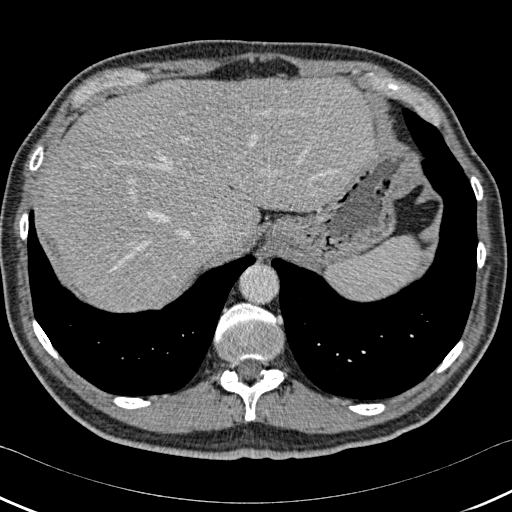 Computed tomography | Abdomen
<segmentation>
  <bone>left=29, top=146, right=42, bottom=170; left=114, top=397, right=150, bottom=408; left=471, top=176, right=482, bottom=200; left=33, top=320, right=58, bottom=358; left=437, top=341, right=463, bottom=372; left=477, top=242, right=485, bottom=267; left=220, top=370, right=283, bottom=420; left=349, top=404, right=384, bottom=415; left=19, top=213, right=27, bottom=239; left=215, top=303, right=280, bottom=360</bone>
  <lung>left=271, top=104, right=477, bottom=402; left=27, top=210, right=255, bottom=396</lung>
  <liver>left=36, top=77, right=371, bottom=311</liver>
</segmentation>